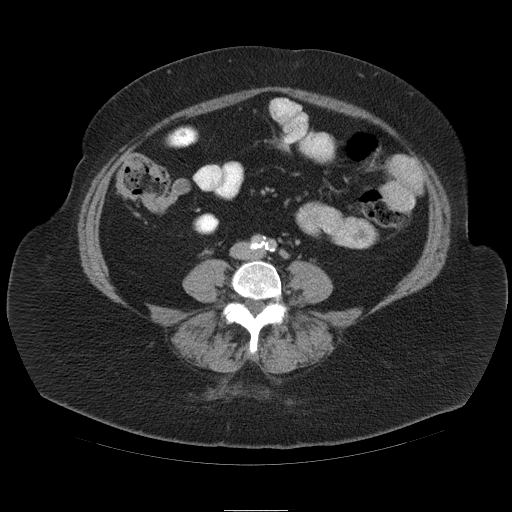 CT
<segmentation>
  <colon_tumor>box=[115, 160, 140, 198]; box=[141, 194, 174, 213]; box=[148, 166, 162, 176]</colon_tumor>
</segmentation>